512x512, CT 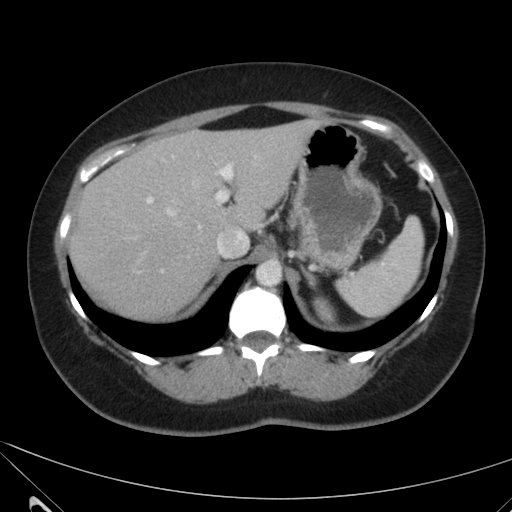 The liver lies within x1=69 y1=119 x2=329 y2=318.